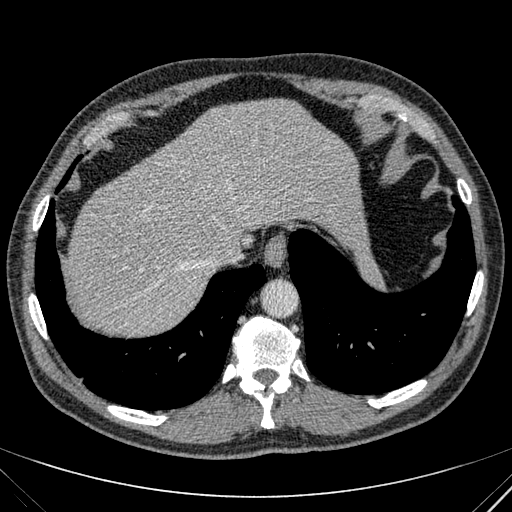
Abdomen. 512x512 px. Computed tomography.
The liver is at l=65, t=101, r=369, b=334.